240x240; Head
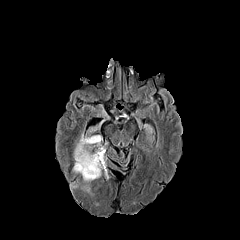
FLAIR MRI.
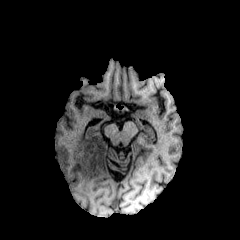
T1-weighted magnetic resonance of the same slice.
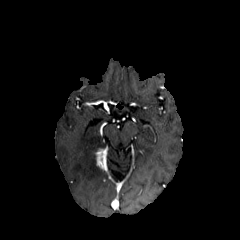
Post-contrast T1-weighted MRI.
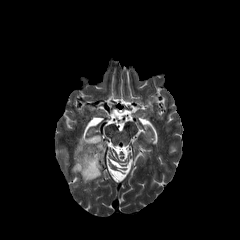
Same slice, T2-weighted MRI.
<segmentation>
  <edema>{"x1": 72, "y1": 135, "x2": 100, "y2": 180}</edema>
  <enhancing_tumor>{"x1": 95, "y1": 148, "x2": 104, "y2": 171}</enhancing_tumor>
</segmentation>